Image size 512x512. Slice index 43. CT image.

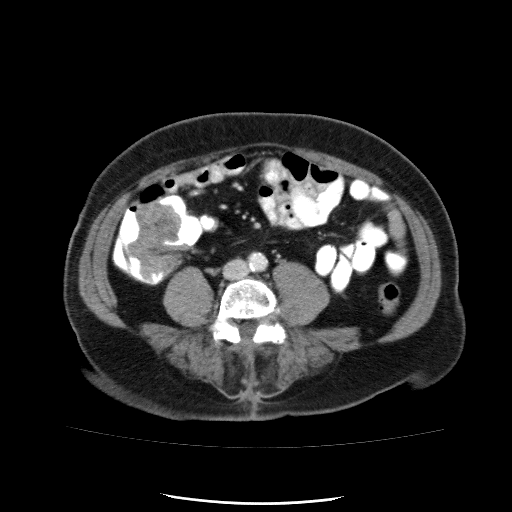

Segmented structures:
* colon tumor: l=127, t=202, r=188, b=281